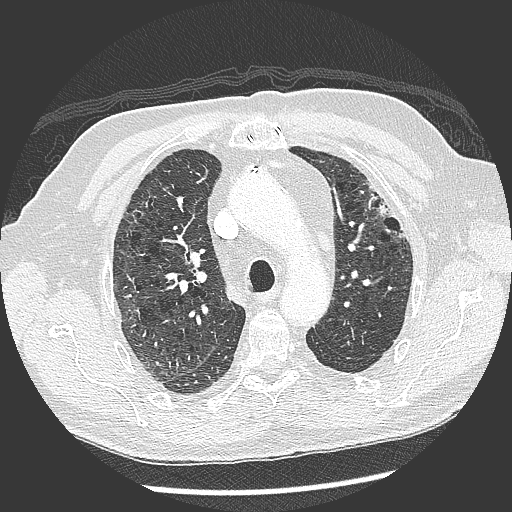

Thorax | CT

Lung tumor: bbox(369, 185, 405, 238).